FLAIR MR image.
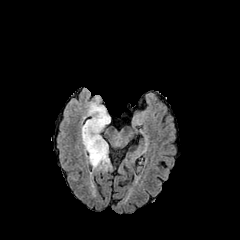
T1-weighted MR image.
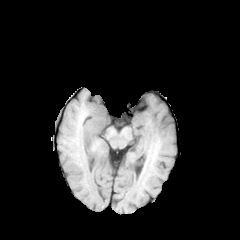
Post-contrast T1-weighted MR.
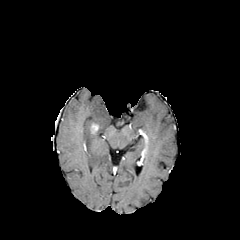
T2-weighted MRI.
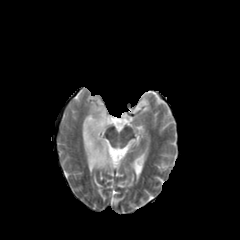
Brain.
The enhancing tumor is located at region(91, 124, 98, 133). The edema is located at region(81, 97, 111, 171).